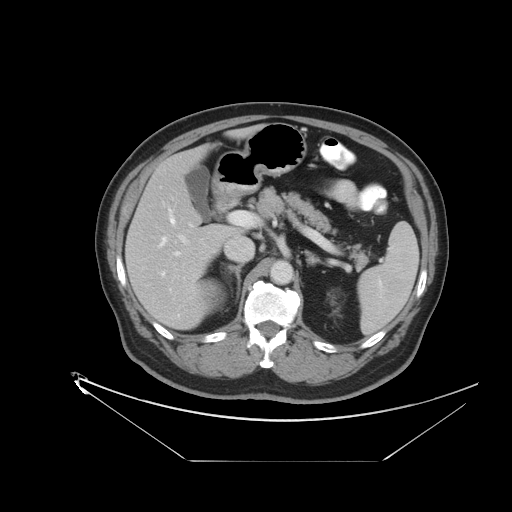 CT image; Abdomen
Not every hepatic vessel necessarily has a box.
liver tumor: rect(203, 284, 222, 303) | hepatic vessel: rect(160, 237, 166, 245); rect(189, 224, 191, 225); rect(161, 272, 164, 275); rect(169, 209, 175, 223); rect(179, 235, 187, 243); rect(175, 252, 179, 255)